Slice index 74; CT image

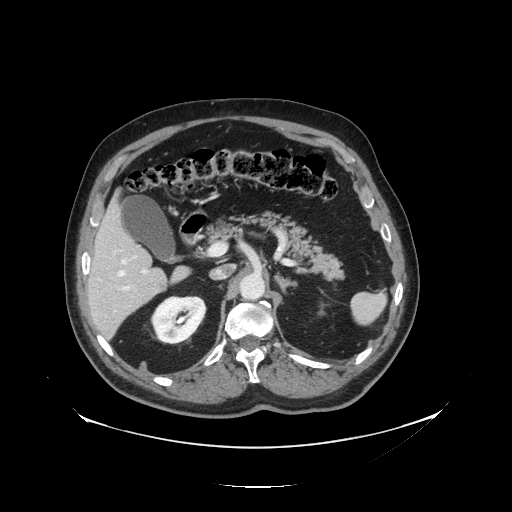

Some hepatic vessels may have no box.
5 hepatic vessel regions are located at (156, 270, 158, 271), (121, 287, 129, 290), (118, 271, 125, 276), (122, 260, 126, 264), (142, 270, 146, 273).